Medial temporal lobe. MRI.

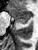
• anterior hippocampus: 7:7:30:19
• posterior hippocampus: 15:20:28:23